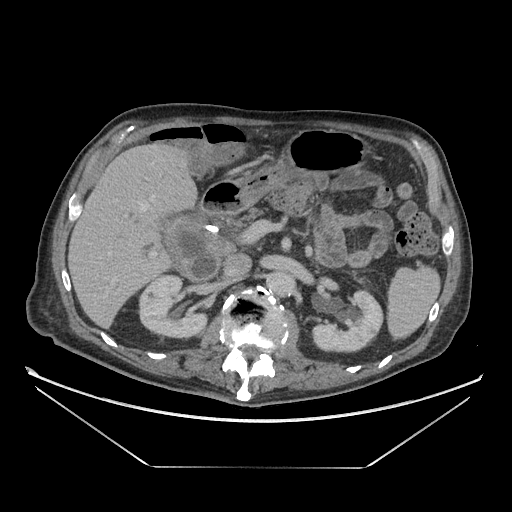 CT image

pancreas: box(246, 210, 263, 221)